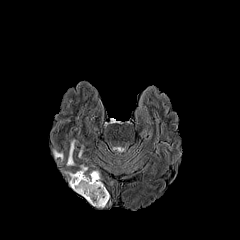
FLAIR magnetic resonance.
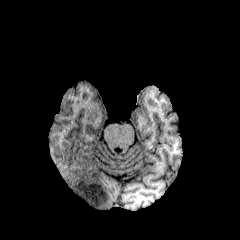
T1-weighted MR image of the same slice.
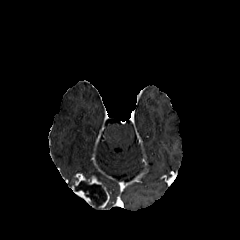
Post-contrast T1-weighted MR.
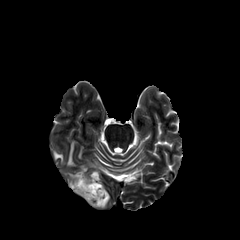
T2-weighted MRI.
Brain
Non-enhancing tumor core — x1=70, y1=173, x2=107, y2=209.
Edema — x1=67, y1=140, x2=75, y2=166; x1=52, y1=150, x2=63, y2=162.
Enhancing tumor — x1=74, y1=172, x2=86, y2=185; x1=72, y1=185, x2=90, y2=202; x1=89, y1=174, x2=101, y2=184.